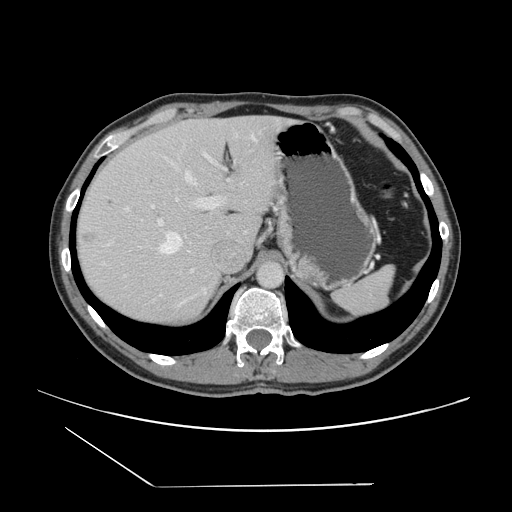

Abdomen; CT image
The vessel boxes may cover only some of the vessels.
The liver tumor appears at (x1=82, y1=236, x2=92, y2=242). The principal 15 hepatic vessel regions (of 16) are located at (x1=244, y1=231, x2=246, y2=233), (x1=165, y1=158, x2=176, y2=166), (x1=227, y1=179, x2=230, y2=181), (x1=236, y1=134, x2=237, y2=136), (x1=183, y1=171, x2=197, y2=184), (x1=251, y1=134, x2=256, y2=140), (x1=202, y1=198, x2=210, y2=199), (x1=124, y1=275, x2=126, y2=276), (x1=212, y1=199, x2=217, y2=202), (x1=170, y1=240, x2=171, y2=244), (x1=203, y1=151, x2=205, y2=152), (x1=109, y1=242, x2=111, y2=243), (x1=220, y1=165, x2=224, y2=169), (x1=206, y1=209, x2=211, y2=209), (x1=178, y1=245, x2=179, y2=247).